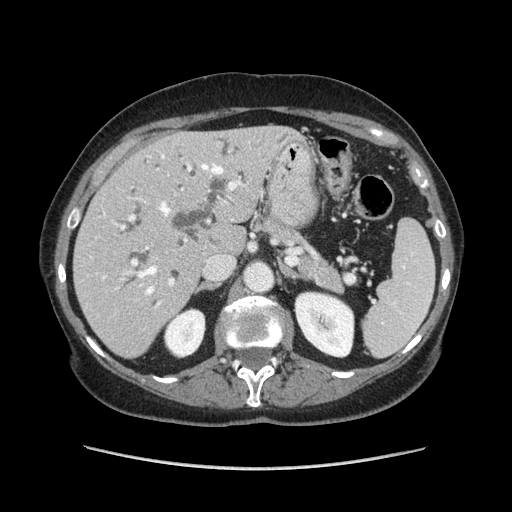

Abdomen; CT scan slice; Image size 512x512
Pancreas: bbox(247, 212, 345, 294).